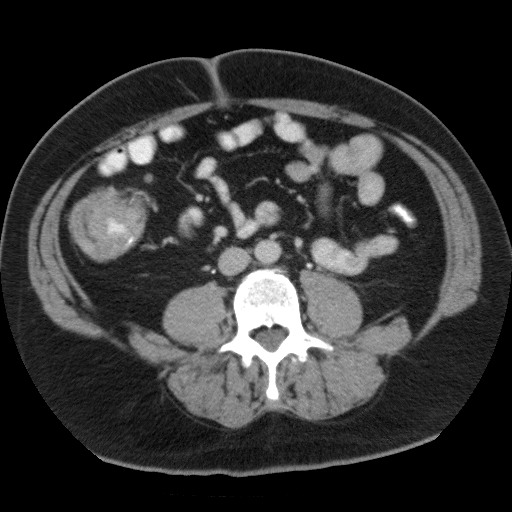
Image size 512x512, Computed tomography

colon tumor: bbox=[71, 188, 146, 261]